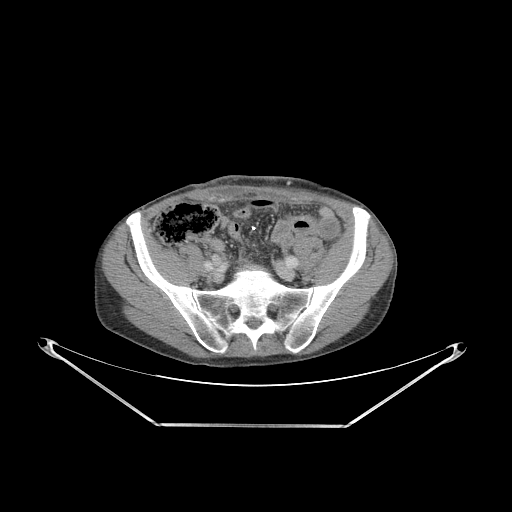
Computed tomography
The bone is located at 126,207,369,352.